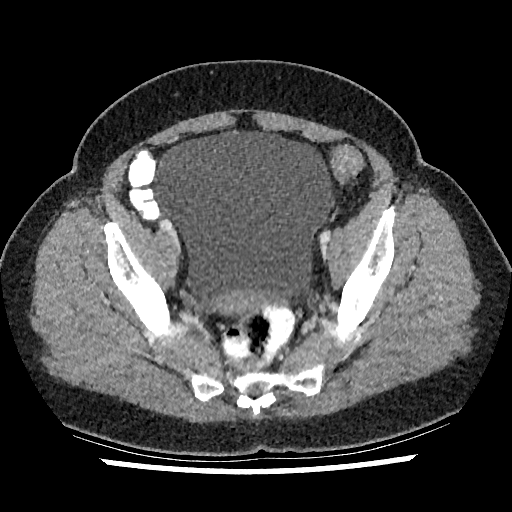
CT slice
The urinary bladder appears at (left=154, top=129, right=333, bottom=310).